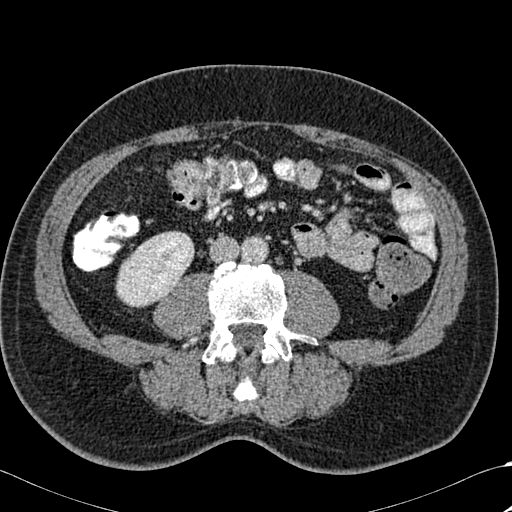 Abdomen | Computed tomography
2 bone regions are bounded by box=[202, 261, 314, 363]; box=[234, 374, 256, 400]. The kidney is located at box=[117, 232, 193, 305].